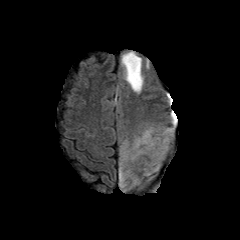
FLAIR MR.
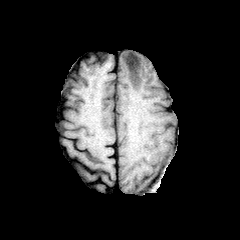
T1-weighted MR.
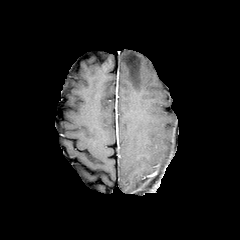
Post-contrast T1-weighted MR of the same slice.
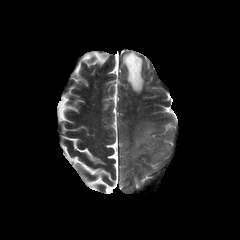
T2-weighted magnetic resonance.
Head
The edema is bounded by box(120, 50, 149, 93). The non-enhancing tumor core is at box(127, 54, 140, 84).